CT slice

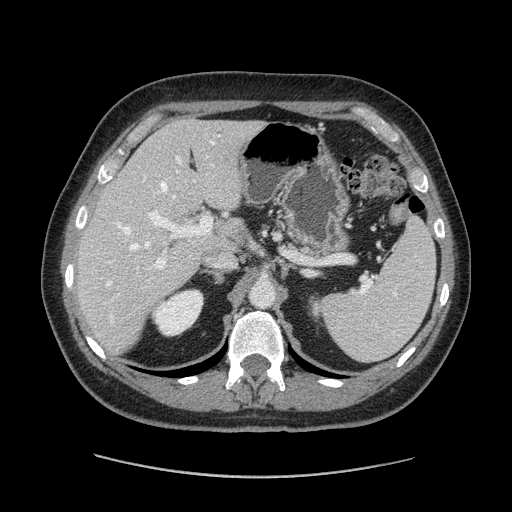

The pancreas is at (left=296, top=244, right=316, bottom=254).